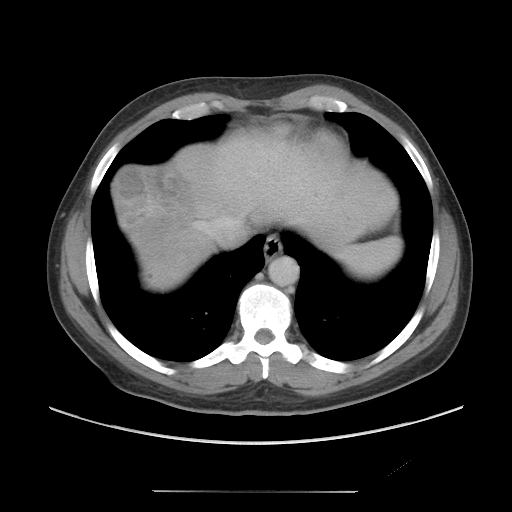
CT scan slice; Abdomen
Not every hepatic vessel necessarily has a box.
• liver tumor: (115, 166, 193, 233)
• hepatic vessel: (194, 217, 235, 235), (290, 194, 293, 194)